FLAIR MR.
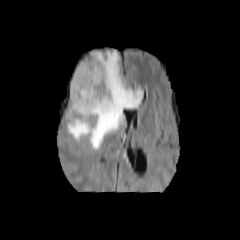
T1-weighted magnetic resonance.
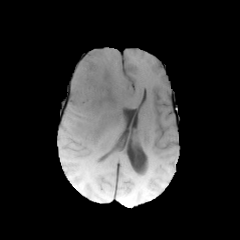
Post-contrast T1-weighted magnetic resonance.
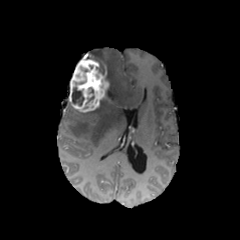
T2-weighted MRI.
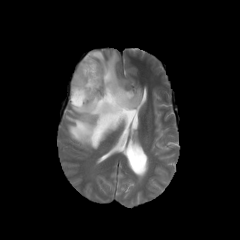
Image size 240x240
Enhancing tumor — [69, 53, 109, 112].
Edema — [66, 51, 143, 149].
Non-enhancing tumor core — [71, 87, 83, 105], [90, 55, 105, 74].